FLAIR MRI.
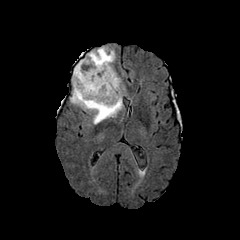
T1-weighted MRI.
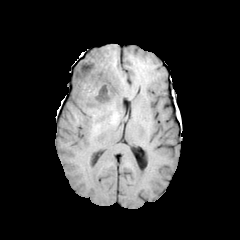
Post-contrast T1-weighted MR.
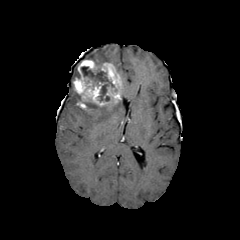
T2-weighted MR image.
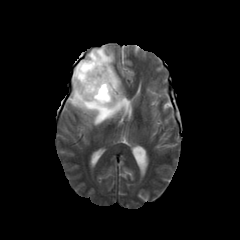
240x240 px.
* enhancing tumor: 72 58 121 109
* non-enhancing tumor core: 81 66 108 81, 99 85 109 101
* edema: 69 91 83 109, 84 100 123 125, 85 46 115 65